Head; Slice index 77; 240x240 px
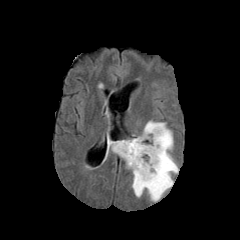
FLAIR MR image.
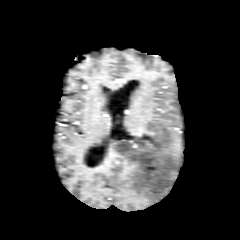
T1-weighted MR of the same slice.
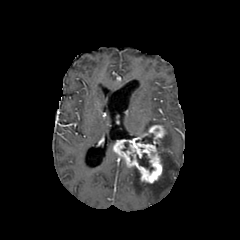
Post-contrast T1-weighted MR.
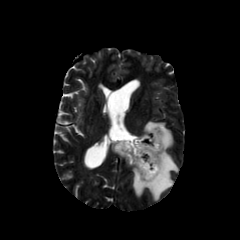
T2-weighted magnetic resonance.
Enhancing tumor = rect(112, 124, 167, 183).
Non-enhancing tumor core = rect(136, 153, 153, 171); rect(141, 133, 153, 144); rect(156, 144, 162, 159).
Edema = rect(131, 120, 179, 201); rect(107, 133, 114, 152).